Liver. Slice 33/108. CT scan slice.

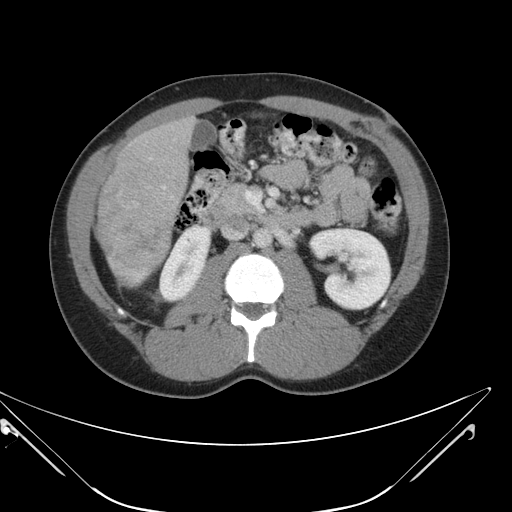 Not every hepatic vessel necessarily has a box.
2 hepatic vessel regions are bounded by <box>149,157,151,159</box>, <box>162,186,165,188</box>. The liver tumor appears at <box>97,210,171,269</box>.